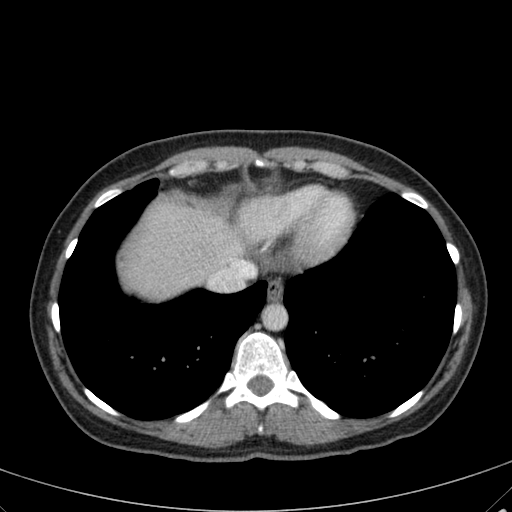

Computed tomography
hepatic lesion: [x1=115, y1=253, x2=123, y2=260] | liver: [x1=118, y1=195, x2=272, y2=300]